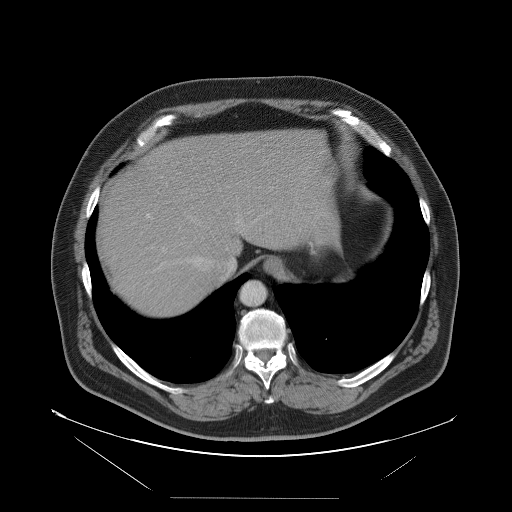
CT image, Abdomen, 512x512 px

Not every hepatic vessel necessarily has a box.
4 hepatic vessel regions appear at x1=162, y1=248, x2=166, y2=251; x1=147, y1=214, x2=150, y2=217; x1=228, y1=259, x2=235, y2=272; x1=194, y1=257, x2=202, y2=265.